Slice 196/230, Liver, CT
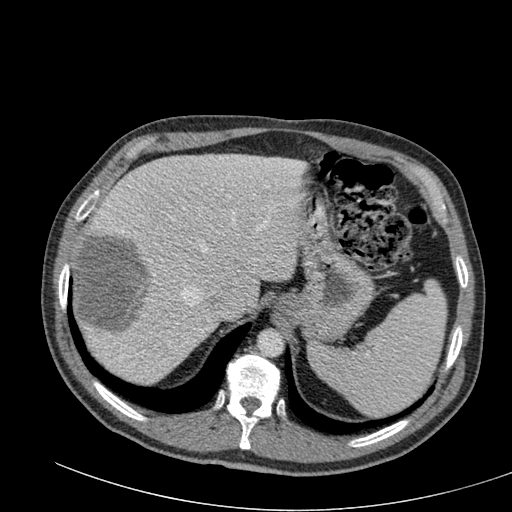 <segmentation>
  <liver>[80,154,304,384], [302,213,327,229]</liver>
  <liver_lesion>[72,235,150,332]</liver_lesion>
</segmentation>